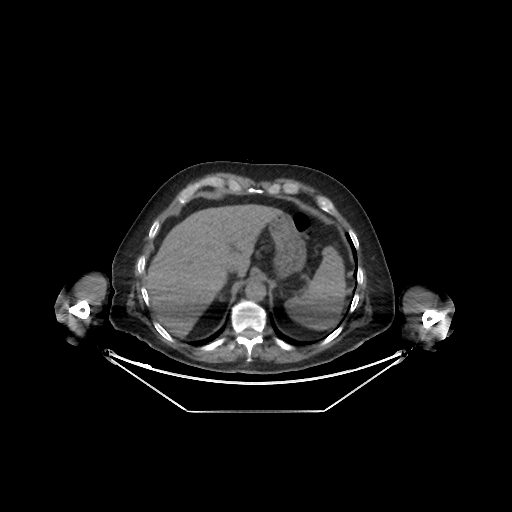
CT image

Liver at box(143, 204, 278, 336).